Abdomen | Computed tomography | 512x512

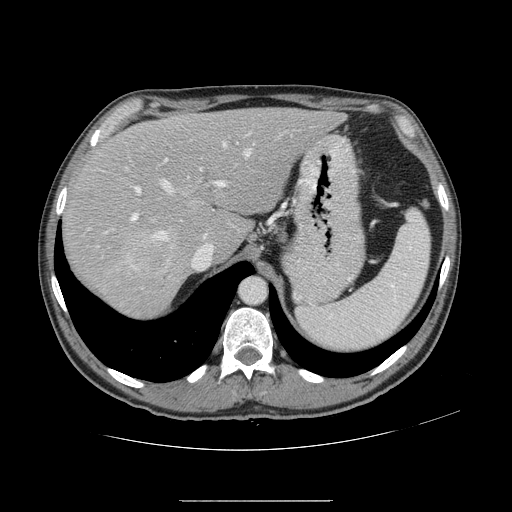

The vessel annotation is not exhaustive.
10 hepatic vessel regions appear at <box>204,234,206,237</box>, <box>171,245,172,247</box>, <box>215,181,224,186</box>, <box>223,142,225,146</box>, <box>134,186,140,193</box>, <box>244,149,250,156</box>, <box>165,159,167,160</box>, <box>160,180,172,192</box>, <box>151,231,167,242</box>, <box>131,213,137,220</box>. The liver tumor is at <box>136,243,168,268</box>.